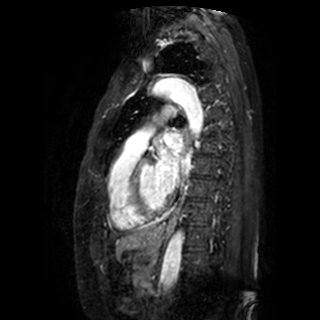 Image size 320x320. Magnetic resonance. {
  "left_atrium": [
    "[155,132,181,192]"
  ]
}